Image size 512x512. CT slice. Field of view 351x351 mm. 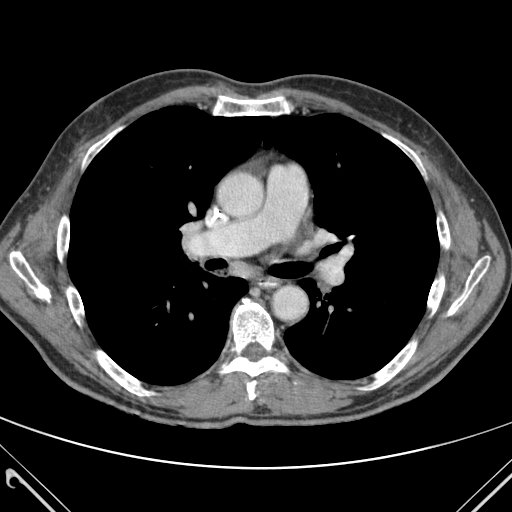

14 bone regions are located at region(427, 276, 444, 313); region(213, 96, 292, 115); region(372, 342, 416, 388); region(233, 299, 273, 352); region(83, 128, 120, 163); region(10, 252, 50, 301); region(221, 357, 286, 376); region(437, 214, 449, 247); region(386, 135, 421, 164); region(97, 351, 152, 395); region(247, 381, 255, 399); region(67, 287, 83, 324); region(448, 256, 489, 314); region(57, 217, 69, 260). The lung is bounded by region(68, 106, 438, 384).